FLAIR MR.
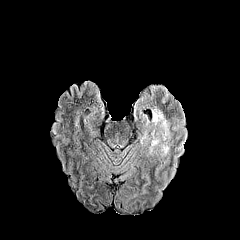
T1-weighted MRI.
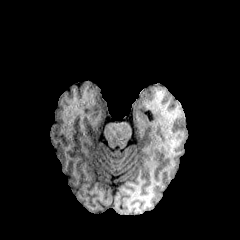
Post-contrast T1-weighted magnetic resonance.
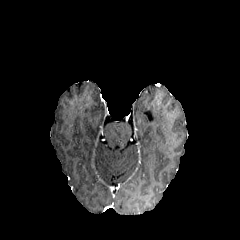
T2-weighted MRI.
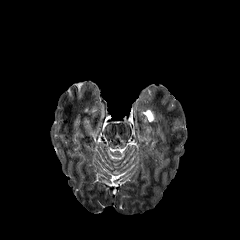
Head
{
  "edema": [
    "<bbox>152, 110, 170, 146</bbox>"
  ]
}